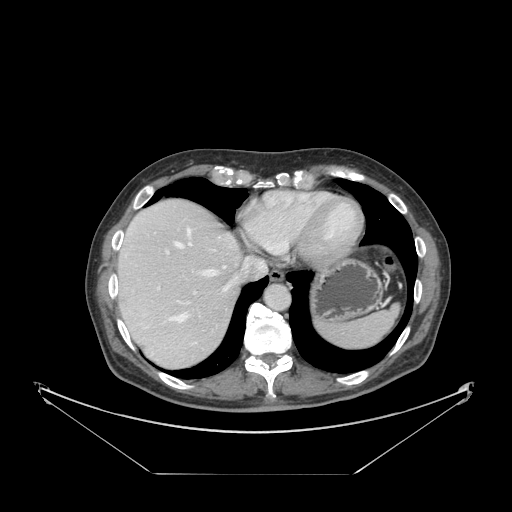
CT scan slice
Spleen: bounding box region(316, 304, 399, 350).